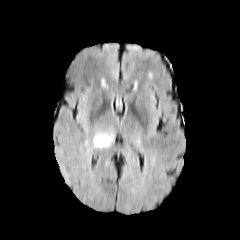
FLAIR MR.
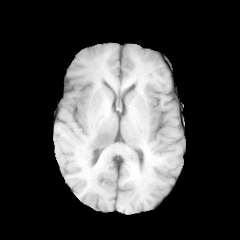
Same slice, T1-weighted magnetic resonance.
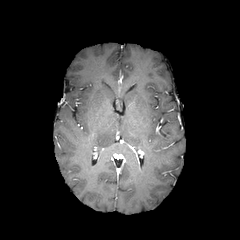
Post-contrast T1-weighted MR.
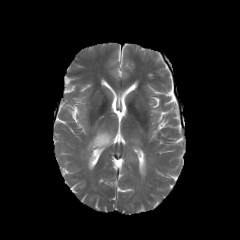
Same slice, T2-weighted MR.
The edema is located at bbox=[87, 131, 112, 152].